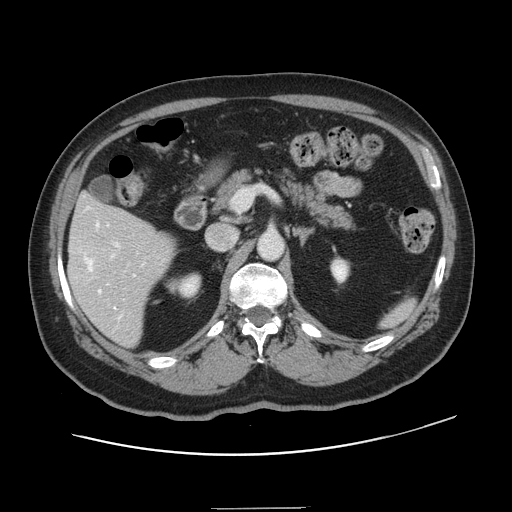
Computed tomography, Abdomen
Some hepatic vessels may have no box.
Hepatic vessel = 85,258,92,270; 85,206,88,210; 141,264,143,266; 98,290,100,292; 107,224,108,226; 114,242,119,246; 97,223,98,227; 118,316,120,319; 111,254,114,258.